Liver. CT. Slice index 41.

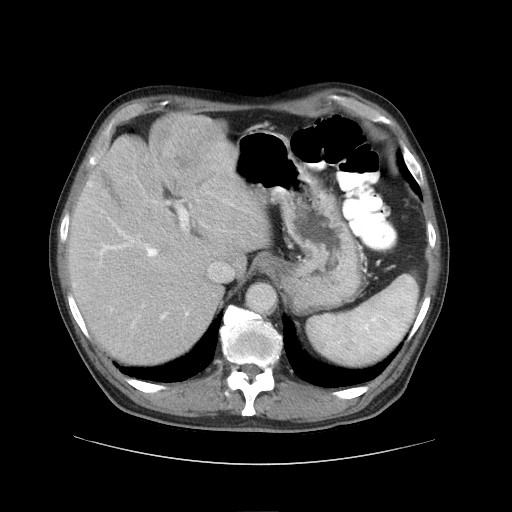
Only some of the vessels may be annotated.
Segmented structures:
* liver tumor: bbox(151, 115, 234, 189)
* hepatic vessel: bbox(152, 201, 157, 203); bbox(166, 201, 169, 203); bbox(103, 234, 135, 250); bbox(118, 229, 120, 231); bbox(206, 192, 212, 194); bbox(161, 312, 167, 318); bbox(143, 244, 157, 257); bbox(176, 204, 188, 219)